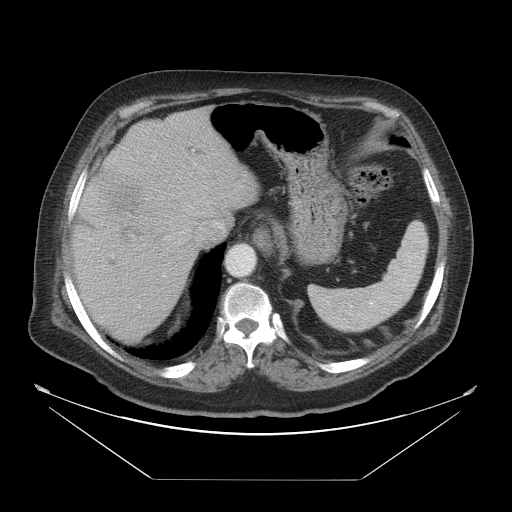 CT slice, 512x512 px
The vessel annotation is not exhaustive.
Liver tumor at <bbox>114, 221, 148, 244</bbox>, <bbox>95, 165, 147, 217</bbox>.
Hepatic vessel at <bbox>198, 221, 226, 248</bbox>.